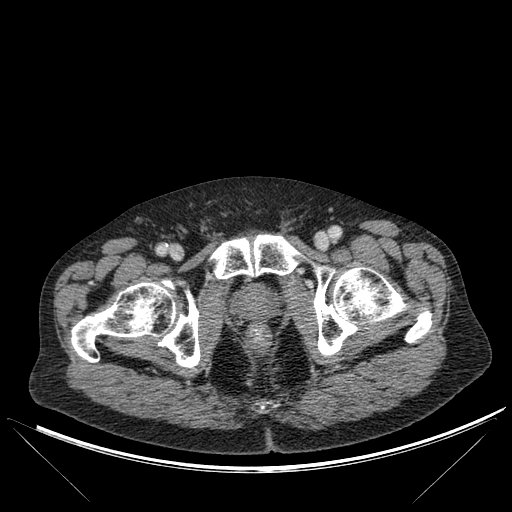

CT slice, 512x512
bone: bbox(314, 265, 406, 355); bbox(210, 234, 301, 278); bbox(71, 280, 200, 367); bbox(405, 308, 431, 342)